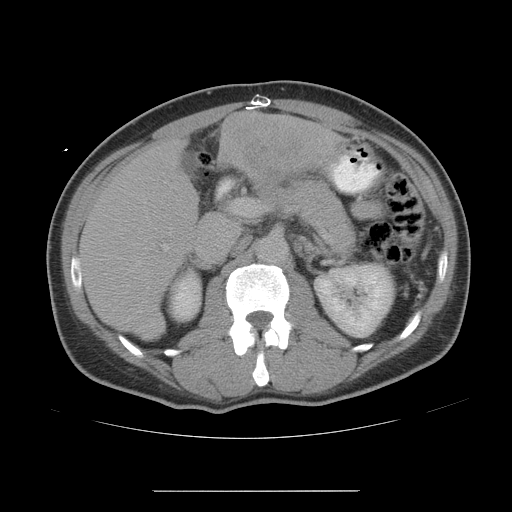
CT; Liver
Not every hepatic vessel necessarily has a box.
{
  "liver_tumor": [
    "l=220, t=112, r=339, b=203"
  ],
  "hepatic_vessel": [
    "l=149, t=222, r=150, b=224",
    "l=135, t=256, r=136, b=258",
    "l=137, t=259, r=141, b=265",
    "l=161, t=260, r=162, b=261",
    "l=162, t=244, r=168, b=250",
    "l=139, t=229, r=141, b=233"
  ]
}